FLAIR MRI.
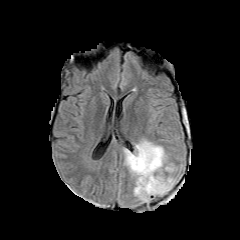
T1-weighted MR.
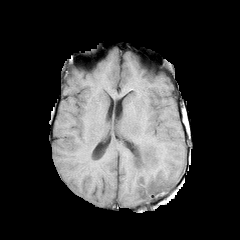
Post-contrast T1-weighted MRI.
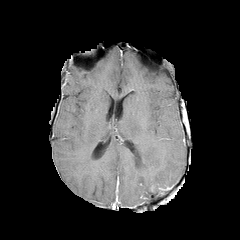
T2-weighted MRI.
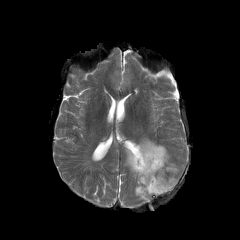
Head
<segmentation>
  <non-enhancing_tumor_core>149 183 162 193</non-enhancing_tumor_core>
  <edema>124 138 177 202</edema>
</segmentation>